FLAIR MRI.
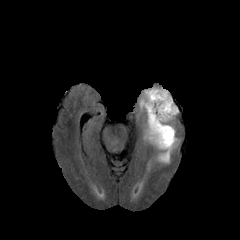
T1-weighted MR image.
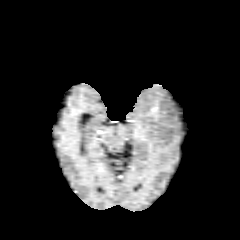
Post-contrast T1-weighted MR image.
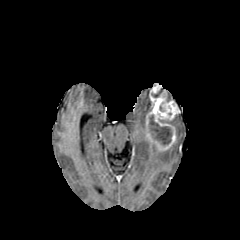
T2-weighted magnetic resonance.
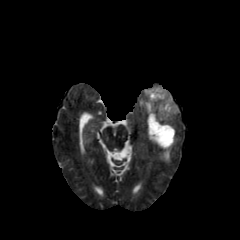
Brain
Enhancing tumor: box=[145, 85, 179, 150].
Edema: box=[138, 88, 150, 115]; box=[157, 138, 179, 163].
Non-enhancing tumor core: box=[149, 115, 172, 145].